Slice index 17 | CT scan slice | 512x512 px | Abdomen

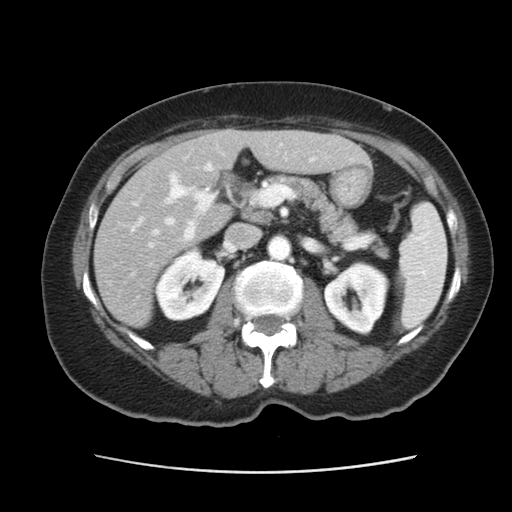
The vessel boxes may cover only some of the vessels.
Hepatic vessel — left=247, top=228, right=258, bottom=234; left=131, top=219, right=141, bottom=231; left=206, top=164, right=211, bottom=170; left=194, top=191, right=214, bottom=212; left=261, top=185, right=284, bottom=203; left=284, top=155, right=287, bottom=159; left=185, top=221, right=194, bottom=239; left=153, top=230, right=158, bottom=234; left=241, top=243, right=248, bottom=246; left=166, top=218, right=173, bottom=224; left=225, top=240, right=236, bottom=254; left=149, top=243, right=152, bottom=246; left=150, top=263, right=151, bottom=265; left=166, top=173, right=187, bottom=203; left=131, top=274, right=133, bottom=275.